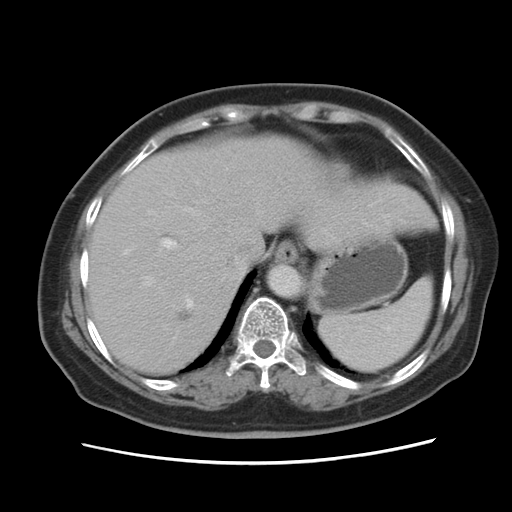 Image size 512x512. CT.

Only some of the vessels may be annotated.
Hepatic vessel: bounding box (186,295,192,307), (124,249,131,254), (190,208,192,210), (146,277,153,285), (193,212,195,215), (162,238,176,249).